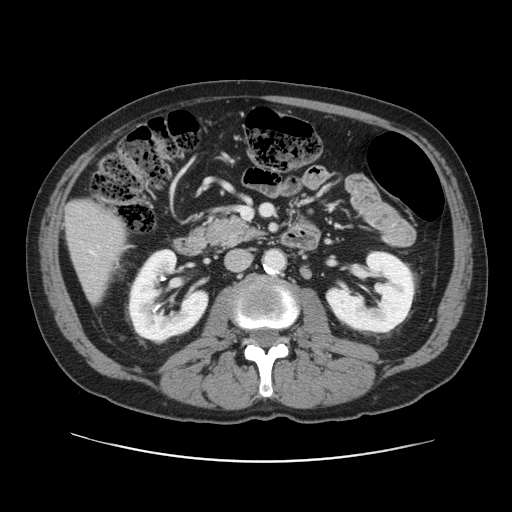
Abdomen, CT slice
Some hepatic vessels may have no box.
hepatic vessel: bbox=[90, 251, 93, 253]